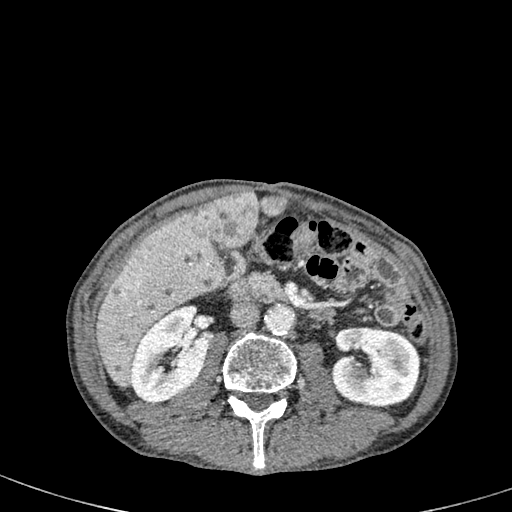 Computed tomography, Liver

2 kidney regions are bounded by <bbox>130, 306, 210, 401</bbox>, <bbox>333, 328, 418, 405</bbox>. 2 focal liver lesion regions appear at <bbox>113, 287, 120, 295</bbox>, <bbox>195, 191, 286, 246</bbox>. The liver is at <bbox>96, 201, 225, 386</bbox>.